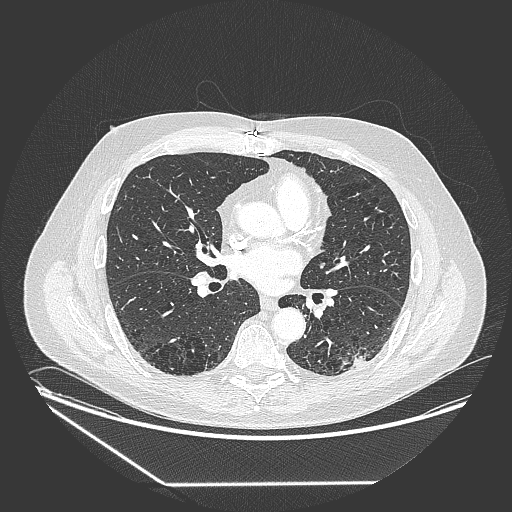

Thorax; CT scan slice

Lung tumor = (x1=350, y1=356, x2=366, y2=369).